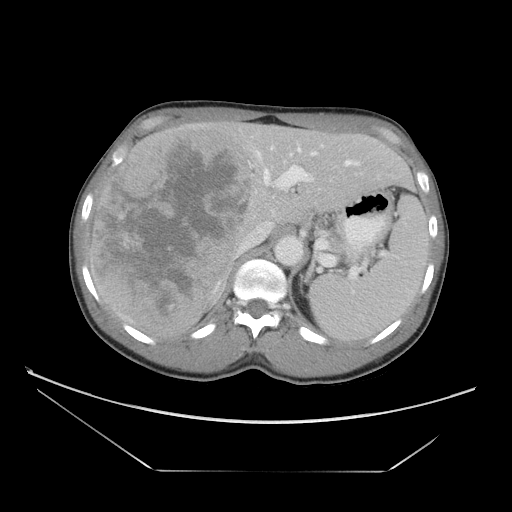

CT image
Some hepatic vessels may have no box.
• liver tumor: <bbox>89, 123, 262, 336</bbox>
• hepatic vessel: <bbox>297, 149, 300, 152</bbox>, <bbox>310, 150, 315, 154</bbox>, <bbox>345, 161, 350, 164</bbox>, <bbox>234, 250, 244, 257</bbox>, <bbox>264, 170, 268, 182</bbox>, <bbox>282, 167, 306, 184</bbox>